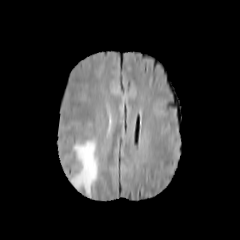
FLAIR magnetic resonance.
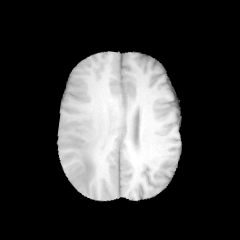
T1-weighted MR image.
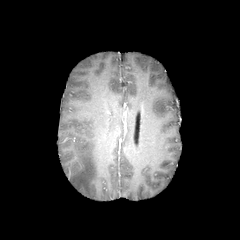
Post-contrast T1-weighted magnetic resonance.
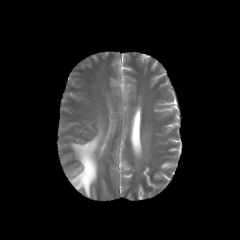
T2-weighted MR of the same slice.
Segmented structures:
- edema: box(71, 129, 102, 196)